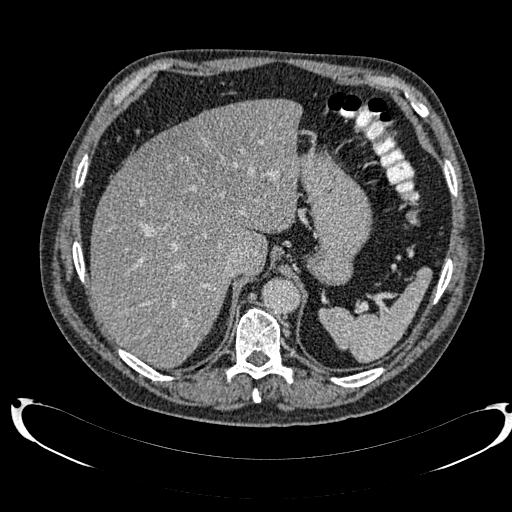

CT slice
The hepatic lesion appears at [x1=134, y1=103, x2=266, y2=212]. 2 liver regions are located at [x1=150, y1=126, x2=176, y2=141], [x1=91, y1=99, x2=300, y2=367].